Slice 617 of 687; 512x512; Head; CT scan slice
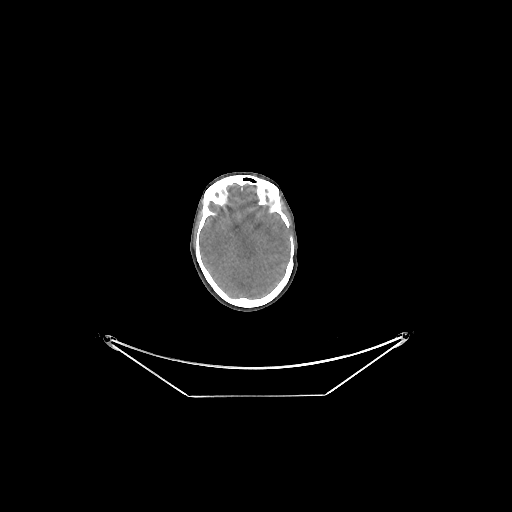

{"brain": ["(x1=199, y1=184, x2=291, y2=299)"]}